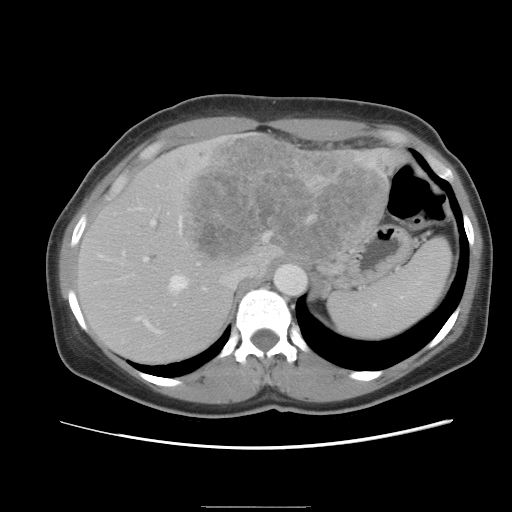

CT scan slice. Abdomen. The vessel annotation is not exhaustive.
hepatic vessel: 202, 287, 205, 289; 98, 254, 102, 256; 150, 220, 153, 223; 219, 252, 262, 289; 137, 316, 159, 333; 143, 257, 147, 259; 169, 275, 186, 292; 133, 207, 139, 208 | liver tumor: 175, 135, 387, 263